FLAIR MR image.
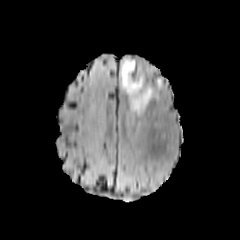
T1-weighted MR image.
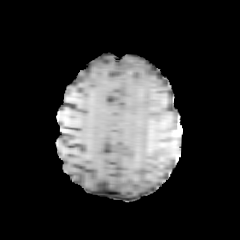
Post-contrast T1-weighted MRI.
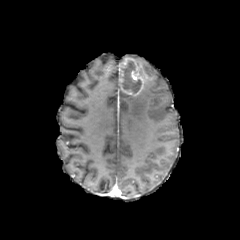
T2-weighted MR image.
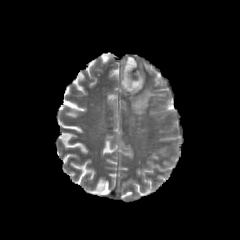
Brain
edema: <bbox>128, 83, 158, 114</bbox> | enhancing tumor: <bbox>120, 57, 143, 93</bbox> | non-enhancing tumor core: <bbox>120, 61, 141, 95</bbox>